T2-weighted magnetic resonance.
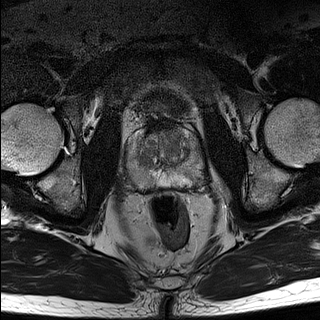
ADC MRI.
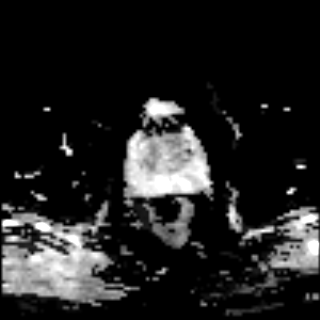
Prostate
The prostate transition zone is located at box(138, 128, 189, 168). The prostate peripheral zone appears at box(128, 128, 202, 189).